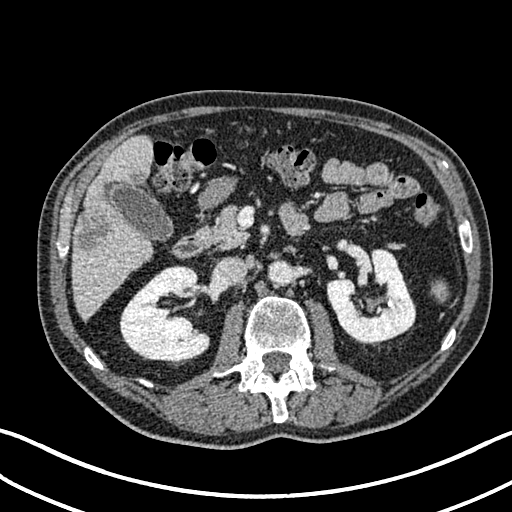
Liver | CT slice
• kidney: 121, 267, 217, 360; 327, 246, 414, 342
• liver: 72, 136, 153, 318
• liver lesion: 76, 207, 112, 252; 128, 171, 144, 182